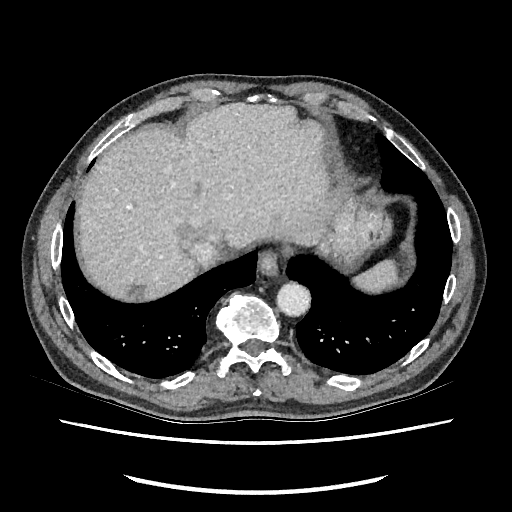 CT; Abdomen
Segmented structures:
• liver lesion: <box>270,214,280,227</box>, <box>129,285,144,299</box>, <box>175,224,208,255</box>
• liver: <box>79,103,326,299</box>